512x512 px | CT scan slice
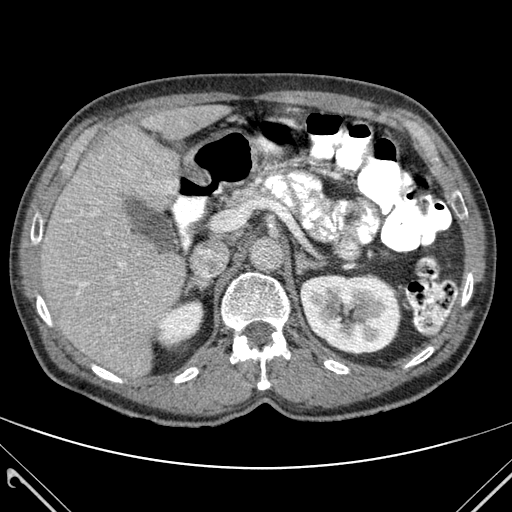
9 bone regions appear at {"x1": 324, "y1": 360, "x2": 347, "y2": 373}, {"x1": 454, "y1": 192, "x2": 466, "y2": 214}, {"x1": 92, "y1": 366, "x2": 121, "y2": 382}, {"x1": 174, "y1": 368, "x2": 197, "y2": 382}, {"x1": 31, "y1": 210, "x2": 41, "y2": 244}, {"x1": 37, "y1": 296, "x2": 51, "y2": 324}, {"x1": 406, "y1": 347, "x2": 433, "y2": 366}, {"x1": 222, "y1": 273, "x2": 289, "y2": 389}, {"x1": 462, "y1": 273, "x2": 472, "y2": 304}. 2 liver regions are located at {"x1": 40, "y1": 126, "x2": 185, "y2": 377}, {"x1": 145, "y1": 106, "x2": 228, "y2": 142}. 2 kidney regions appear at {"x1": 301, "y1": 276, "x2": 398, "y2": 352}, {"x1": 159, "y1": 303, "x2": 201, "y2": 342}.